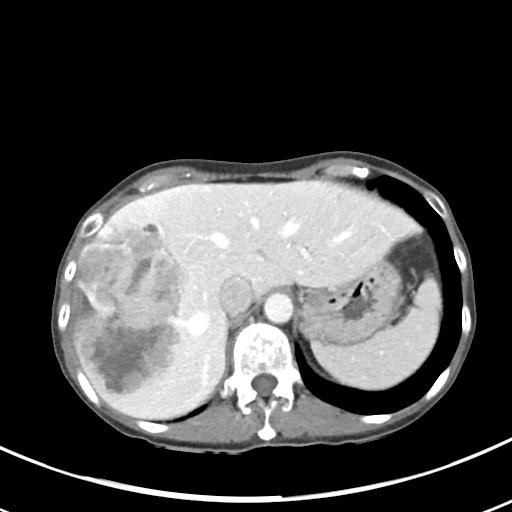
CT
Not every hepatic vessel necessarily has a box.
Segmented structures:
• hepatic vessel: 187:315:207:333, 211:232:228:247, 254:225:257:226
• liver tumor: 77:219:190:395